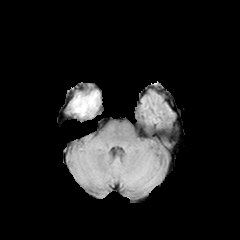
FLAIR magnetic resonance.
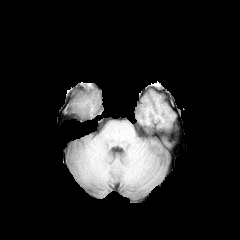
T1-weighted magnetic resonance of the same slice.
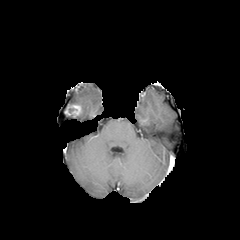
Post-contrast T1-weighted MR image of the same slice.
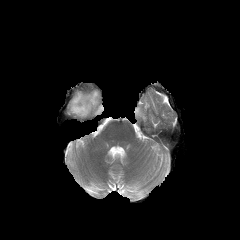
T2-weighted MRI.
Enhancing tumor at box=[65, 104, 81, 115].
Edema at box=[71, 90, 99, 116].